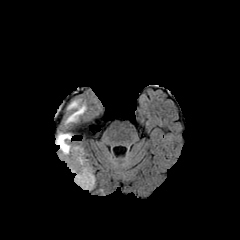
FLAIR magnetic resonance.
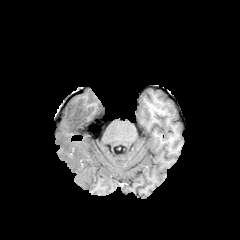
T1-weighted MRI of the same slice.
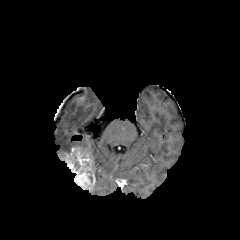
Post-contrast T1-weighted MR image of the same slice.
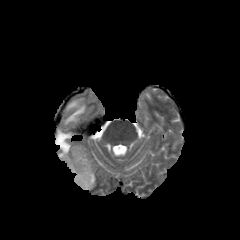
T2-weighted MRI of the same slice.
240x240 px
- enhancing tumor: (x1=61, y1=151, x2=95, y2=189)
- edema: (x1=64, y1=100, x2=86, y2=124), (x1=56, y1=130, x2=71, y2=154)